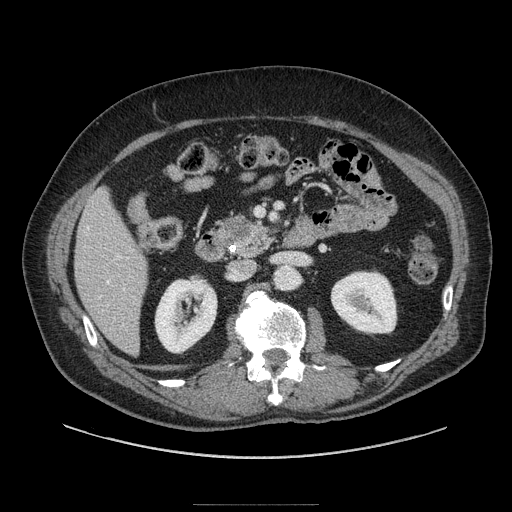 CT

Pancreas at {"x1": 220, "y1": 215, "x2": 271, "y2": 257}.
Pancreatic tumor at {"x1": 229, "y1": 217, "x2": 251, "y2": 237}.